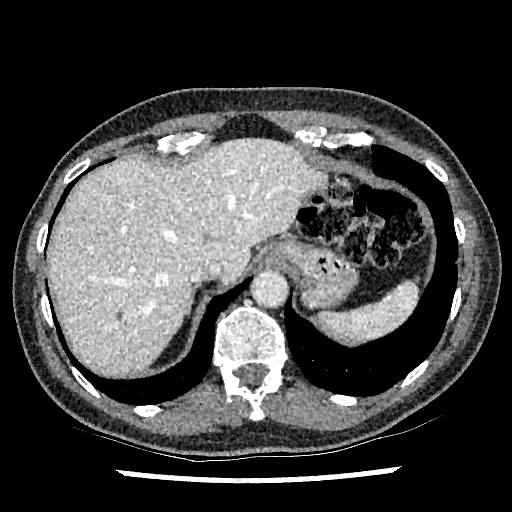 512x512; Liver; CT scan slice
Segmented structures:
- liver: [x1=48, y1=138, x2=326, y2=375]